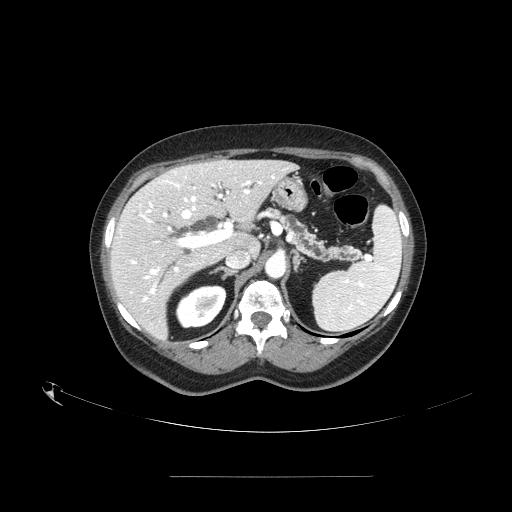 CT
Segmented structures:
* pancreas: (left=272, top=210, right=362, bottom=262)